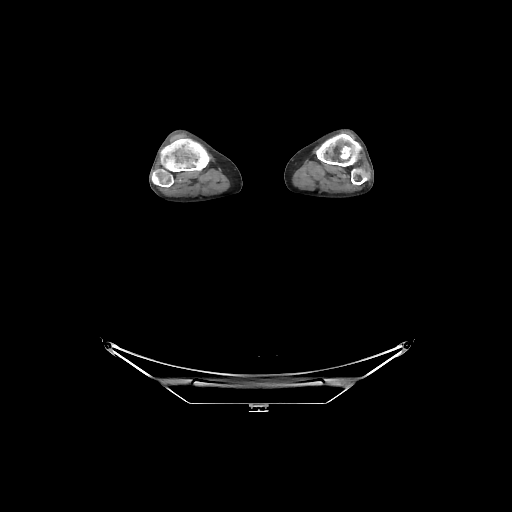 CT slice.

4 bone regions appear at l=161, t=139, r=209, b=171; l=152, t=169, r=173, b=187; l=351, t=169, r=368, b=184; l=316, t=134, r=361, b=166.